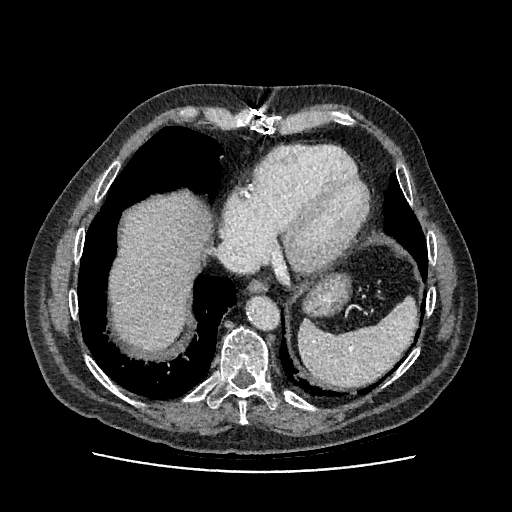

Liver, CT scan slice
<segmentation>
  <liver>x1=109, y1=195, x2=208, y2=350</liver>
</segmentation>